512x512 px, CT, Slice 57/118 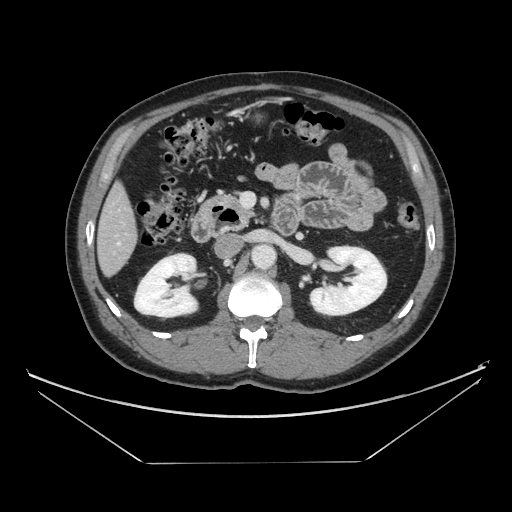 The pancreas is at <bbox>225, 196, 254, 218</bbox>.